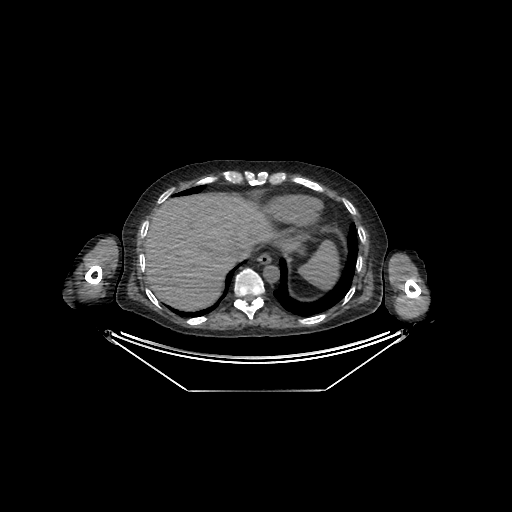

CT. liver: box=[276, 231, 299, 247]; box=[143, 193, 273, 310]